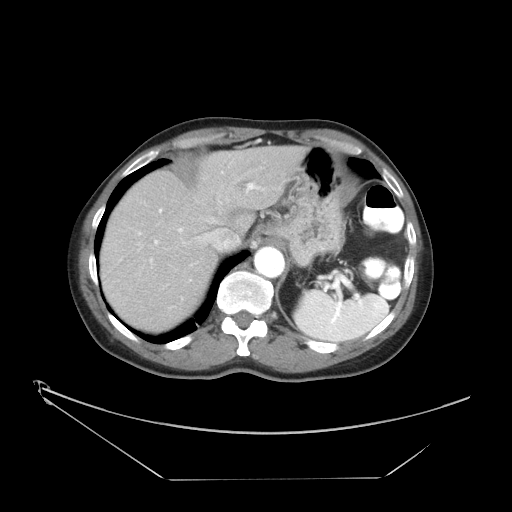
Image size 512x512 | Liver | CT

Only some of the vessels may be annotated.
Hepatic vessel = (left=139, top=232, right=140, bottom=234), (left=150, top=259, right=152, bottom=261), (left=246, top=183, right=257, bottom=191), (left=154, top=240, right=157, bottom=243), (left=178, top=228, right=182, bottom=231), (left=159, top=209, right=161, bottom=211).